512x512 px, Slice 79/121, CT image, Image width 415 mm
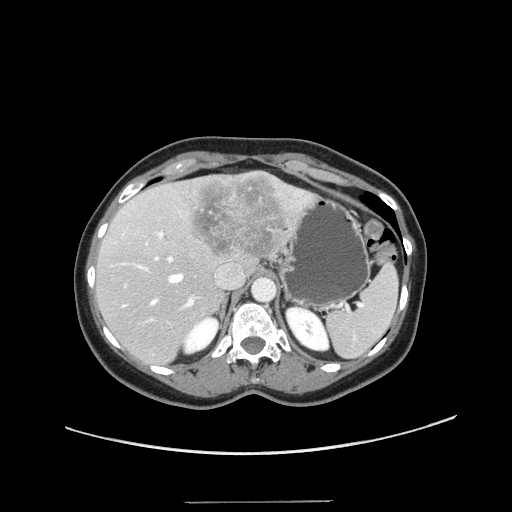

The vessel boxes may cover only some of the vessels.
The liver tumor lies within l=187, t=173, r=292, b=260. 10 hepatic vessel regions are located at l=158, t=232, r=162, b=236; l=123, t=304, r=125, b=306; l=170, t=274, r=182, b=281; l=155, t=257, r=158, b=259; l=136, t=265, r=147, b=269; l=215, t=264, r=243, b=288; l=149, t=318, r=153, b=320; l=150, t=299, r=156, b=303; l=184, t=296, r=196, b=307; l=169, t=257, r=172, b=260.